FLAIR MRI.
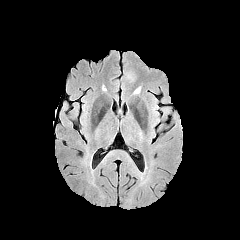
T1-weighted MR image.
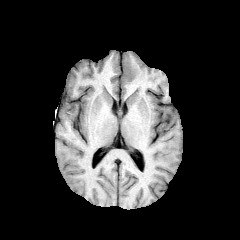
Post-contrast T1-weighted MRI.
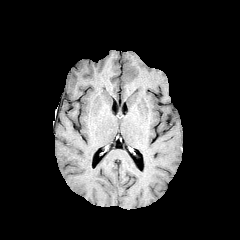
T2-weighted MR image.
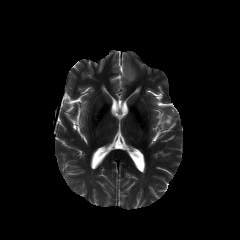
{
  "edema": [
    "rect(123, 68, 134, 79)"
  ]
}